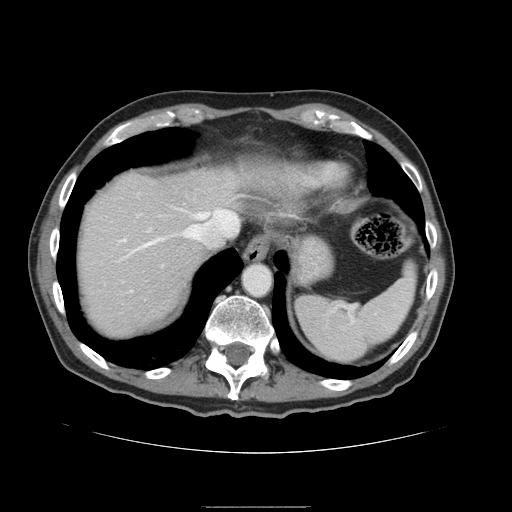
CT, Abdomen

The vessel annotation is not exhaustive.
<segmentation>
  <hepatic_vessel>l=122, t=239, r=125, b=240; l=184, t=208, r=237, b=246; l=132, t=240, r=157, b=251</hepatic_vessel>
</segmentation>